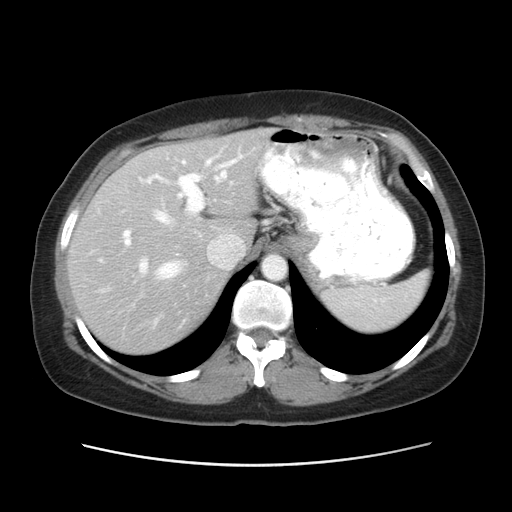

CT slice, Liver
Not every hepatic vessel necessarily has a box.
Annotated regions:
- hepatic vessel: (139, 173, 166, 182), (215, 152, 241, 181), (178, 174, 203, 211), (182, 161, 184, 163), (206, 159, 210, 164), (158, 263, 179, 277), (139, 260, 146, 273), (155, 211, 169, 222), (123, 230, 129, 244)